Head
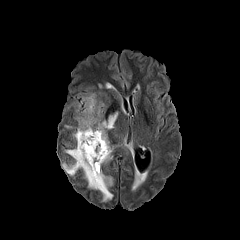
FLAIR MR image.
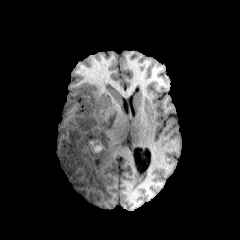
Same slice, T1-weighted MRI.
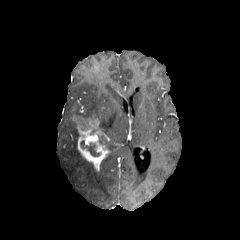
Same slice, post-contrast T1-weighted MR image.
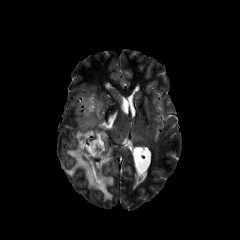
T2-weighted MR image.
Findings:
• enhancing tumor: [x1=73, y1=113, x2=109, y2=166]
• edema: [x1=81, y1=93, x2=117, y2=133], [x1=61, y1=146, x2=113, y2=201]